Abdomen | CT slice 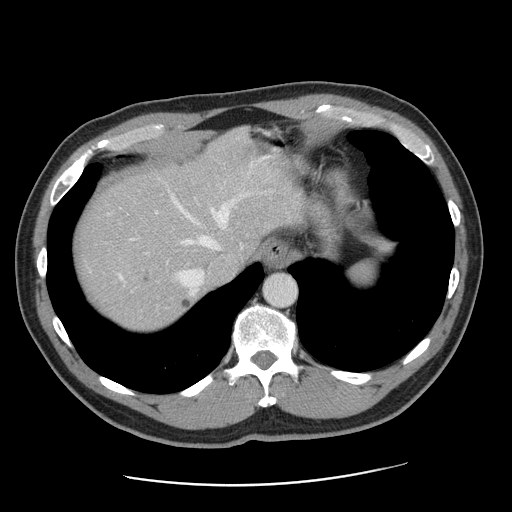

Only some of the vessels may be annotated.
* liver tumor: x1=140, y1=269, x2=151, y2=282; x1=179, y1=297, x2=192, y2=310
* hepatic vessel: x1=185, y1=211, x2=190, y2=216; x1=211, y1=199, x2=237, y2=224; x1=176, y1=236, x2=246, y2=295; x1=243, y1=192, x2=252, y2=195; x1=172, y1=196, x2=182, y2=208; x1=120, y1=276, x2=122, y2=278; x1=184, y1=283, x2=187, y2=284